Image size 240x240, Brain
FLAIR magnetic resonance.
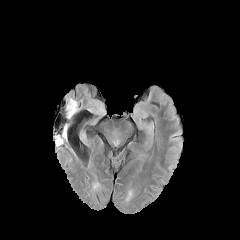
T1-weighted MR.
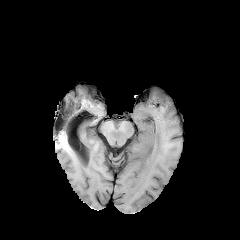
Post-contrast T1-weighted MR.
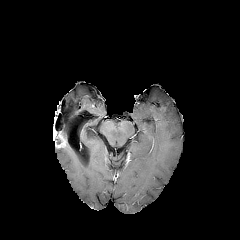
T2-weighted magnetic resonance.
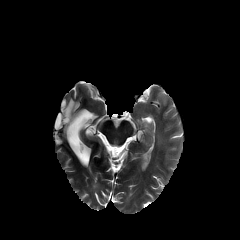
Annotated regions:
• edema: {"x1": 66, "y1": 98, "x2": 79, "y2": 120}